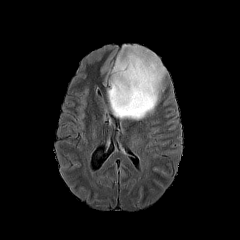
FLAIR MRI.
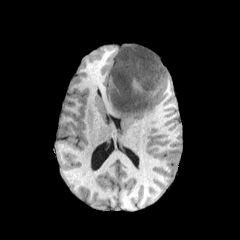
T1-weighted MR of the same slice.
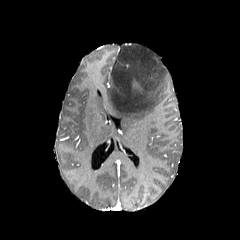
Post-contrast T1-weighted MR image of the same slice.
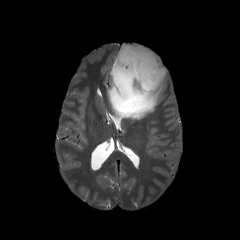
T2-weighted MR.
The edema lies within bbox(107, 55, 165, 124).